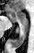 MRI | Hippocampus

Segmented structures:
- anterior hippocampus: 8 9 27 21
- posterior hippocampus: 10 21 28 47